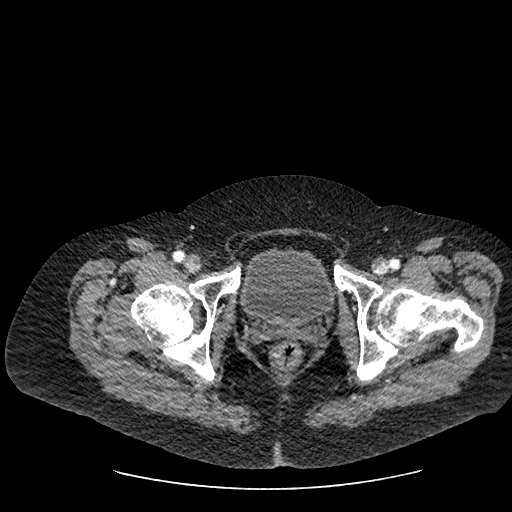

CT
The urinary bladder appears at 236,248,335,330.